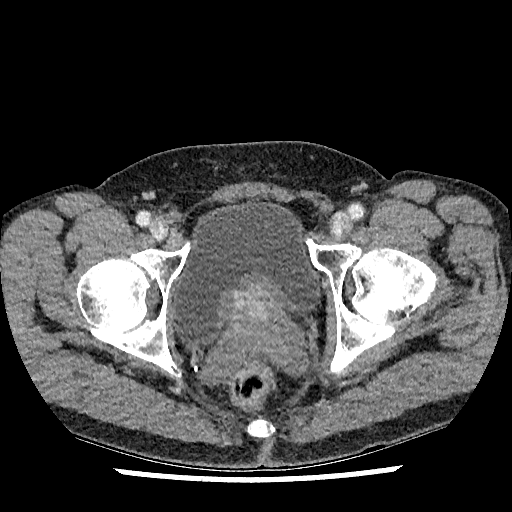

Lower abdomen | CT scan slice
{
  "urinary_bladder": [
    "l=174, t=201, r=321, b=345"
  ]
}